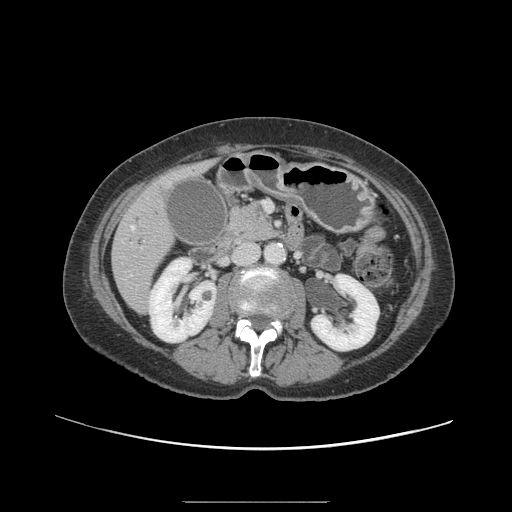 CT. Abdomen. The pancreas appears at [228,203,278,243].